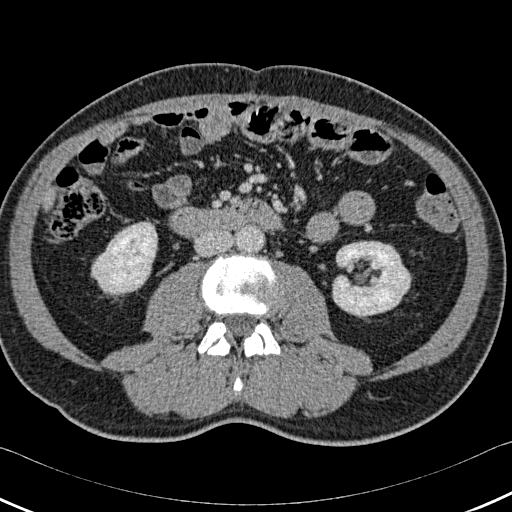 CT image

- bone: (244,323,280,356), (198,322,230,355), (202,255,277,315), (233,377,242,391)
- kidney: (92,223,156,293), (333,242,410,315)